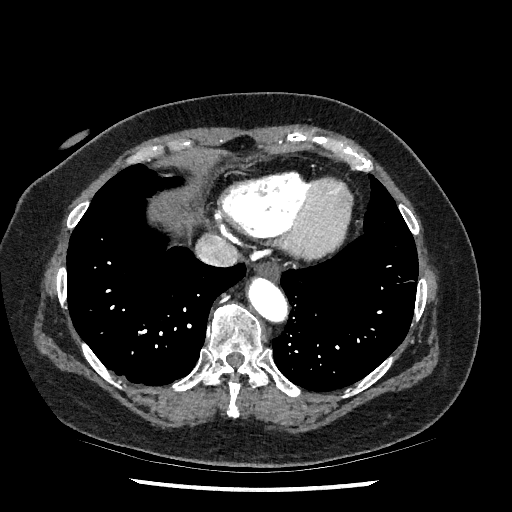 Liver, CT image

The liver is located at [x1=150, y1=192, x2=185, y2=224].